Computed tomography
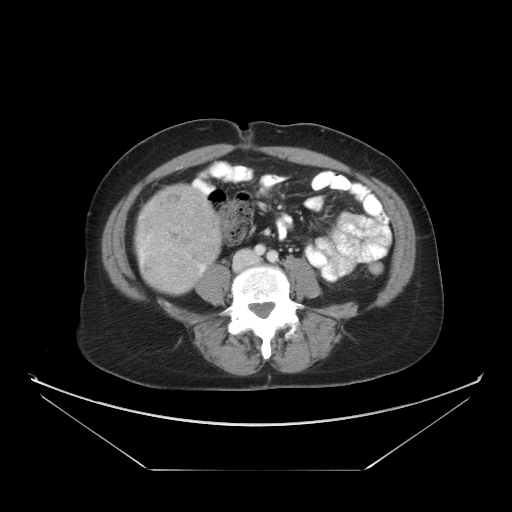 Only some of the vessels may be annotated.
Annotated regions:
- liver tumor: bbox=[139, 187, 220, 291]